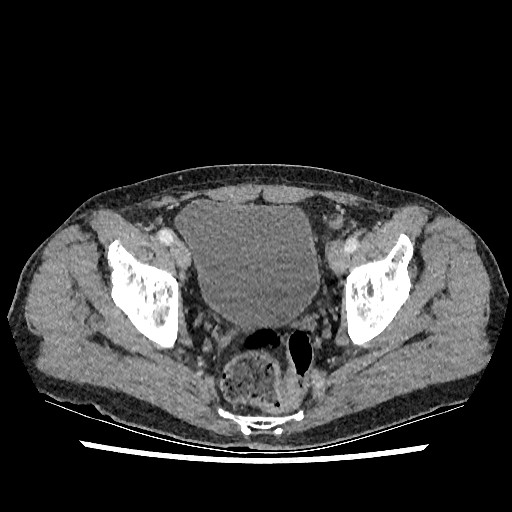 Lower abdomen | 512x512 px | CT

Urinary bladder: bounding box region(176, 198, 319, 331).